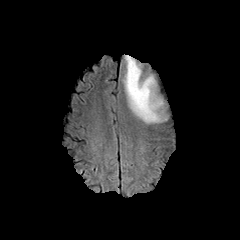
FLAIR MR image.
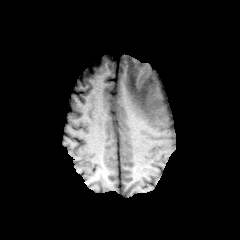
T1-weighted MRI.
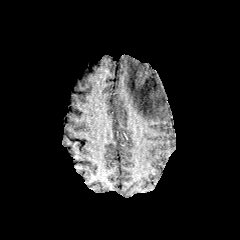
Post-contrast T1-weighted MR.
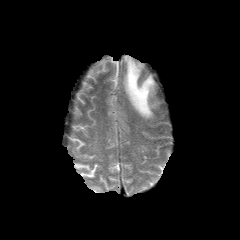
Same slice, T2-weighted MR.
{
  "edema": [
    "left=123, top=55, right=162, bottom=122"
  ]
}